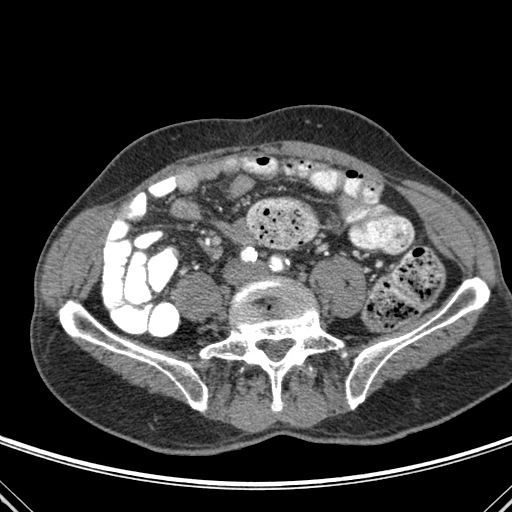

Computed tomography
3 bone regions appear at left=59, top=300, right=207, bottom=411; left=346, top=277, right=489, bottom=409; left=199, top=278, right=346, bottom=411.